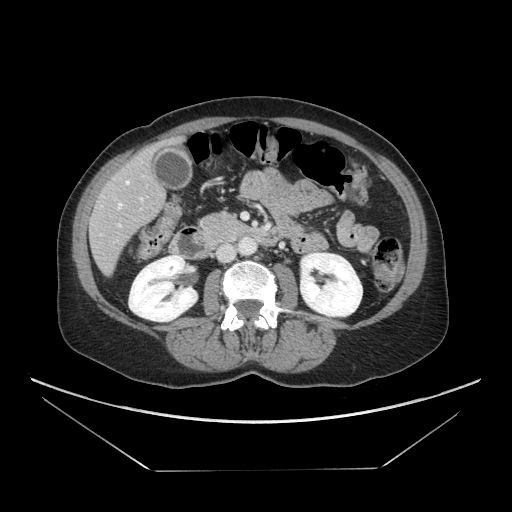
Computed tomography.
pancreas:
  - bbox=[198, 212, 262, 245]